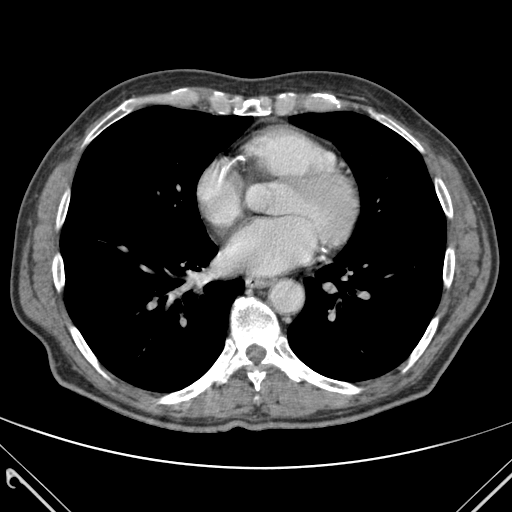 512x512; CT slice; Thorax
Segmented structures:
* bone: 52:247:64:292, 71:328:105:375, 57:193:69:231, 312:94:339:103, 404:318:437:370, 366:110:422:150, 443:249:454:285, 85:100:133:142, 160:297:359:403, 219:94:286:115, 435:179:452:216
* lung: 60:106:252:391, 287:111:446:381